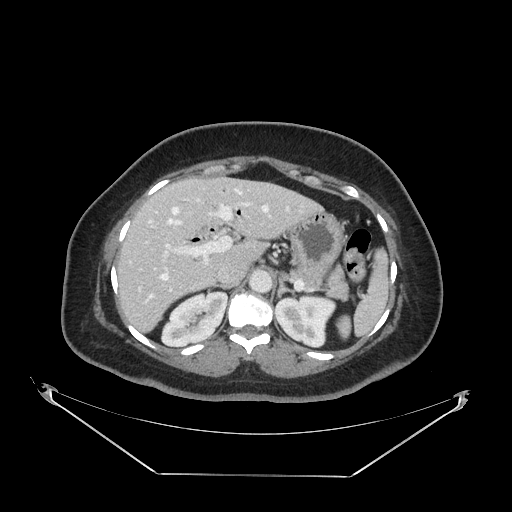
CT image

The pancreas is bounded by <box>327,267,347,298</box>.